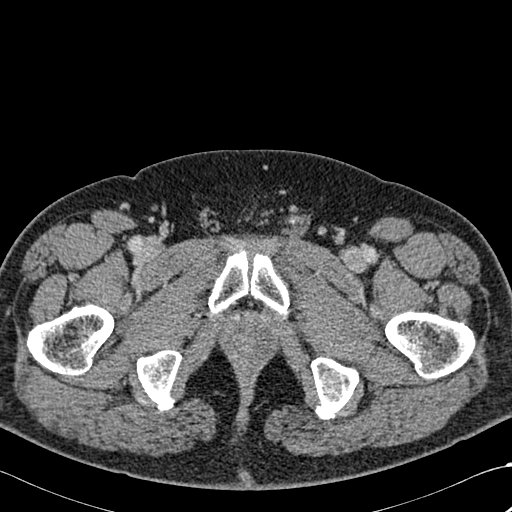
512x512 px, Computed tomography

bone:
  - region(137, 350, 181, 410)
  - region(385, 311, 474, 378)
  - region(208, 249, 289, 314)
  - region(311, 357, 358, 419)
  - region(27, 304, 113, 375)